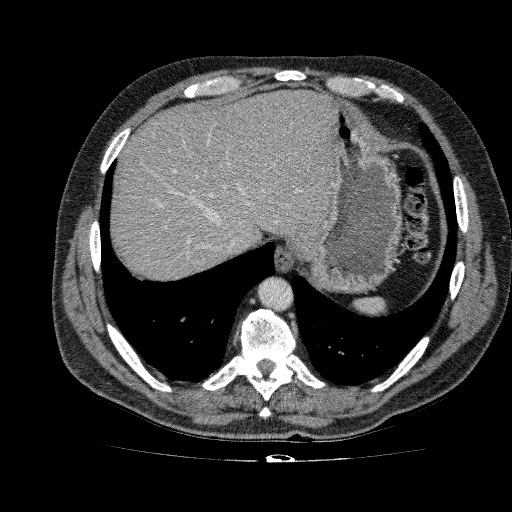

CT image, Abdomen
{
  "liver": [
    "[x1=110, y1=89, x2=336, y2=281]"
  ]
}